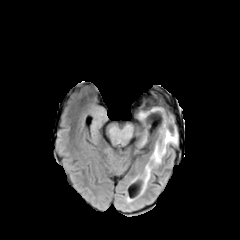
FLAIR MR image.
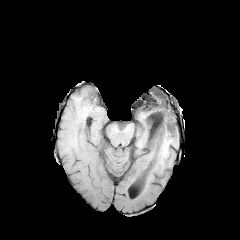
Same slice, T1-weighted MRI.
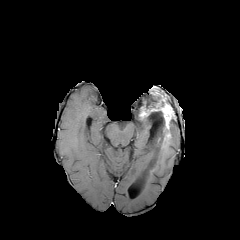
Post-contrast T1-weighted magnetic resonance.
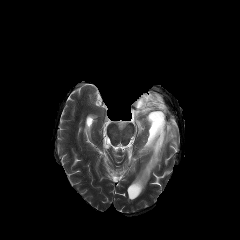
T2-weighted MR image of the same slice.
240x240
<segmentation>
  <edema>x1=169 y1=124 x2=177 y2=145, x1=150 y1=130 x2=169 y2=165, x1=140 y1=166 x2=151 y2=192</edema>
  <enhancing_tumor>x1=140 y1=103 x2=173 y2=143</enhancing_tumor>
  <non-enhancing_tumor_core>x1=142 y1=102 x2=159 y2=109, x1=162 y1=132 x2=172 y2=147, x1=147 y1=110 x2=164 y2=145</non-enhancing_tumor_core>
</segmentation>